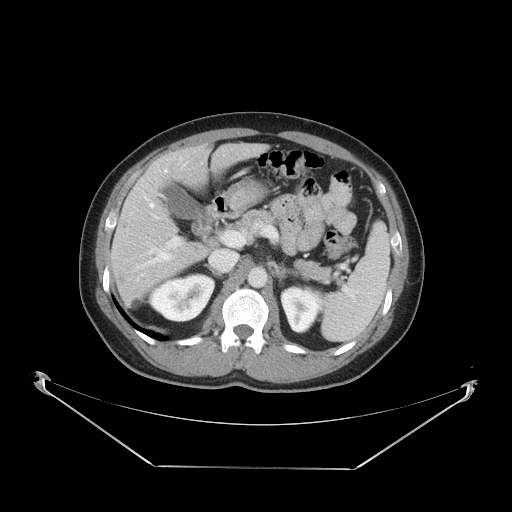 CT scan slice
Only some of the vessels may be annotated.
* hepatic vessel: left=147, top=237, right=179, bottom=254; left=150, top=203, right=153, bottom=205; left=153, top=258, right=163, bottom=261